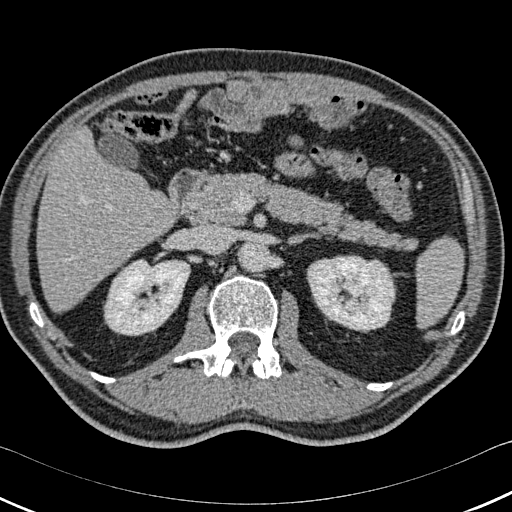 CT slice; 512x512
kidney:
  - bbox=[308, 256, 394, 329]
  - bbox=[105, 260, 189, 334]
liver:
  - bbox=[37, 128, 171, 310]
bone:
  - bbox=[91, 372, 114, 382]
  - bbox=[451, 312, 463, 333]
  - bbox=[174, 276, 281, 378]
  - bbox=[367, 383, 391, 390]
  - bbox=[30, 303, 42, 326]